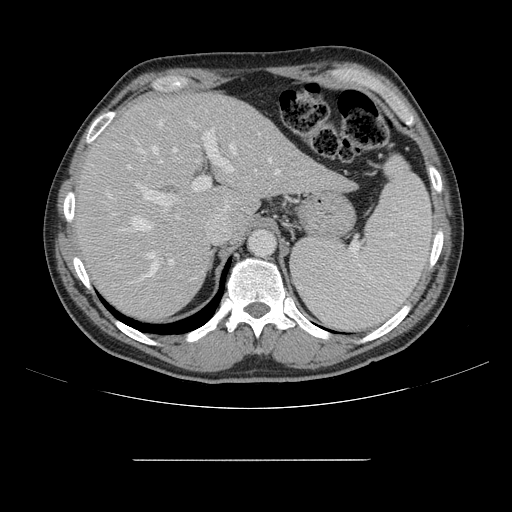 CT scan slice; 512x512 px
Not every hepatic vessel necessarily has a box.
{
  "hepatic_vessel": [
    "192, 177, 210, 190",
    "230, 145, 235, 152",
    "124, 216, 150, 230",
    "203, 128, 232, 171",
    "138, 261, 157, 281",
    "147, 251, 154, 258",
    "169, 259, 173, 263",
    "107, 192, 115, 199",
    "275, 169, 279, 173",
    "128, 165, 130, 168",
    "136, 184, 172, 207",
    "112, 214, 115, 214",
    "269, 158, 271, 161"
  ]
}